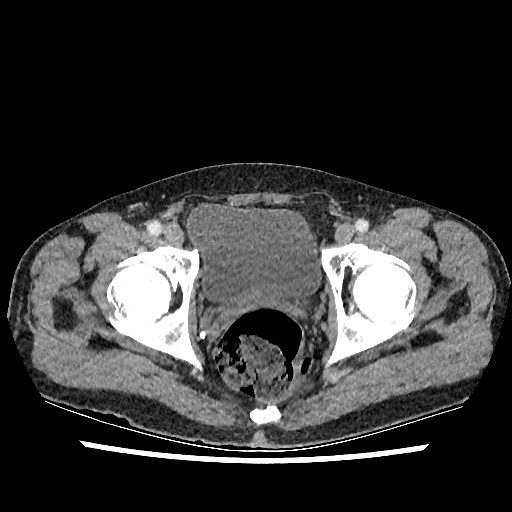

CT

- urinary bladder: [189, 202, 321, 327]